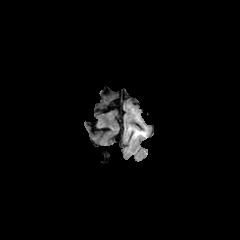
FLAIR MR image.
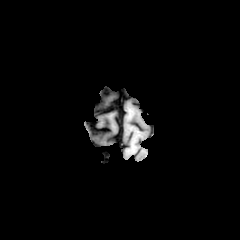
T1-weighted MRI of the same slice.
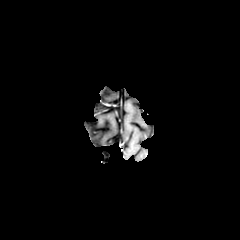
Post-contrast T1-weighted MRI.
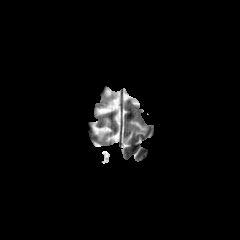
T2-weighted MRI.
Head | 240x240
Edema at box=[131, 116, 147, 138].